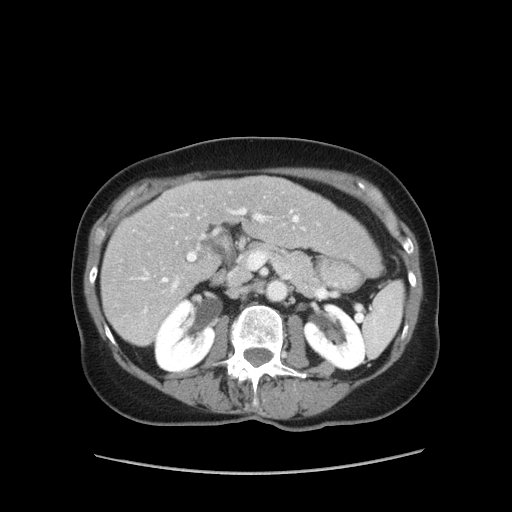 Abdomen. CT image. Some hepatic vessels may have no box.
<segmentation partial="true">
  <hepatic_vessel shown="15" total="17">x1=170, y1=212, x2=188, y2=215; x1=169, y1=225, x2=173, y2=229; x1=214, y1=230, x2=217, y2=234; x1=229, y1=270, x2=237, y2=275; x1=140, y1=271, x2=148, y2=279; x1=186, y1=245, x2=199, y2=262; x1=227, y1=206, x2=246, y2=214; x1=163, y1=278, x2=166, y2=280; x1=239, y1=249, x2=292, y2=275; x1=253, y1=212, x2=272, y2=222; x1=185, y1=237, x2=187, y2=239; x1=170, y1=275, x2=179, y2=293; x1=200, y1=233, x2=204, y2=238; x1=289, y1=209, x2=299, y2=222; x1=281, y1=223, x2=284, y2=226</hepatic_vessel>
</segmentation>